CT slice; 512x512; Slice 114/161; Abdomen 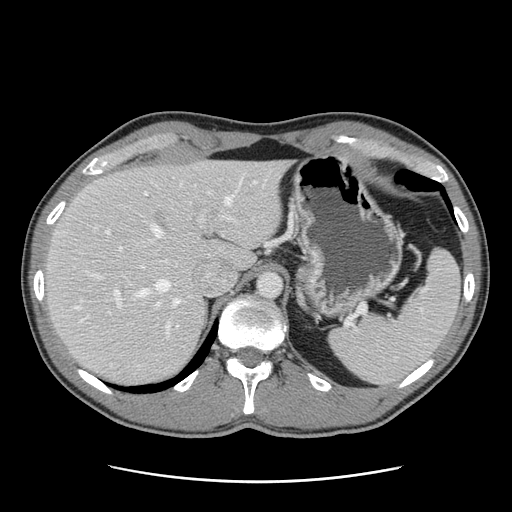
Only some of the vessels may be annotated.
Largest 15 of 21 hepatic vessel regions — x1=114 y1=290 x2=121 y2=307, x1=74 y1=306 x2=78 y2=308, x1=119 y1=247 x2=121 y2=250, x1=105 y1=229 x2=109 y2=233, x1=237 y1=181 x2=240 y2=189, x1=89 y1=273 x2=100 y2=277, x1=173 y1=299 x2=179 y2=304, x1=224 y1=195 x2=232 y2=204, x1=151 y1=223 x2=161 y2=237, x1=85 y1=315 x2=87 y2=318, x1=155 y1=279 x2=169 y2=290, x1=221 y1=217 x2=231 y2=219, x1=166 y1=323 x2=169 y2=333, x1=207 y1=191 x2=209 y2=193, x1=137 y1=289 x2=148 y2=296.